Brain, Slice 55/155
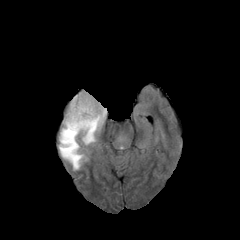
FLAIR magnetic resonance.
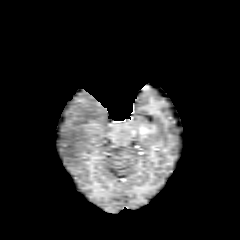
T1-weighted MR image.
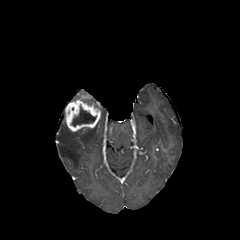
Same slice, post-contrast T1-weighted MR.
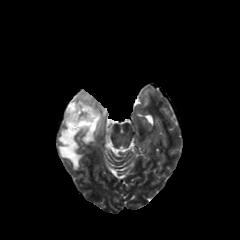
T2-weighted magnetic resonance of the same slice.
Edema at (58, 106, 106, 170).
Enhancing tumor at (63, 90, 101, 132).
Non-enhancing tumor core at (71, 108, 96, 126).